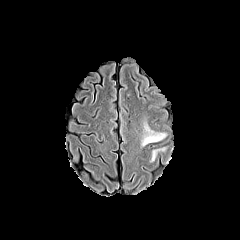
FLAIR MRI.
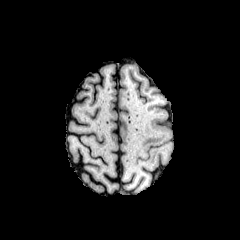
Same slice, T1-weighted MR image.
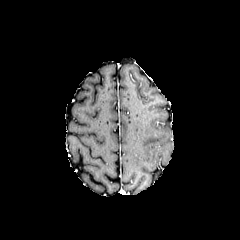
Post-contrast T1-weighted MRI.
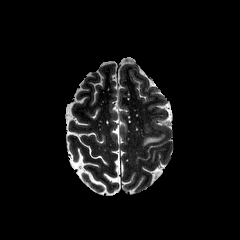
T2-weighted magnetic resonance.
Brain | 240x240 px
{"edema": ["(left=141, top=136, right=165, bottom=146)"]}